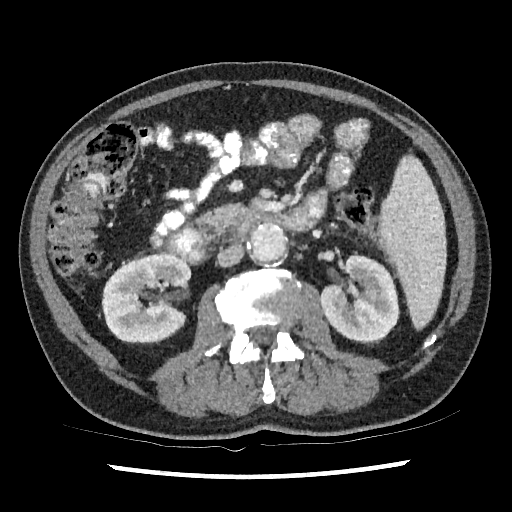

Computed tomography

Segmented structures:
- kidney: <box>320,256,398,341</box>, <box>102,252,190,342</box>